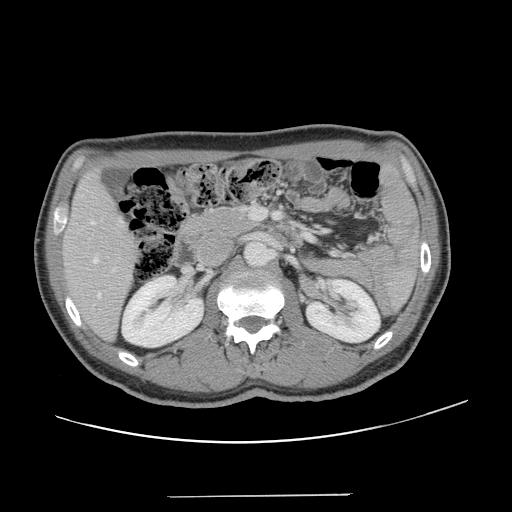 Abdomen; CT image

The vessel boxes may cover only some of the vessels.
Hepatic vessel: bbox(112, 267, 116, 271); bbox(93, 254, 98, 262); bbox(91, 220, 94, 224); bbox(97, 293, 100, 298).